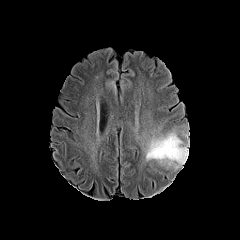
FLAIR magnetic resonance.
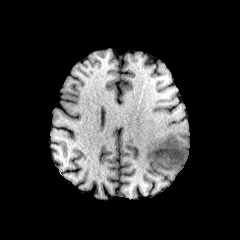
Same slice, T1-weighted MR.
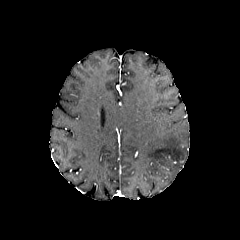
Post-contrast T1-weighted MR of the same slice.
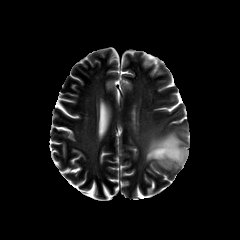
T2-weighted magnetic resonance.
Head
Edema at l=146, t=133, r=189, b=166.